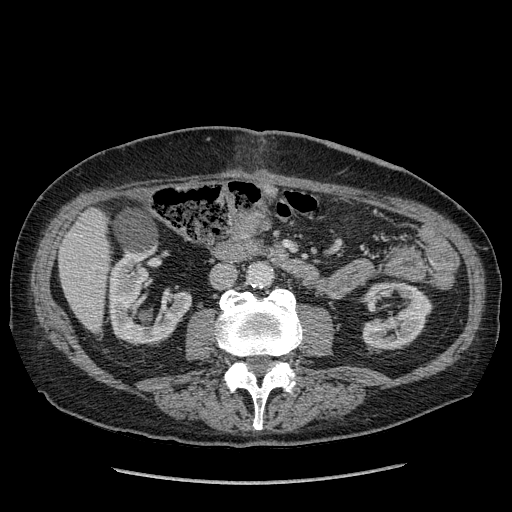 Computed tomography | 512x512

2 kidney regions are bounded by region(109, 253, 191, 343); region(363, 283, 431, 349). The liver is bounded by region(59, 207, 109, 332).